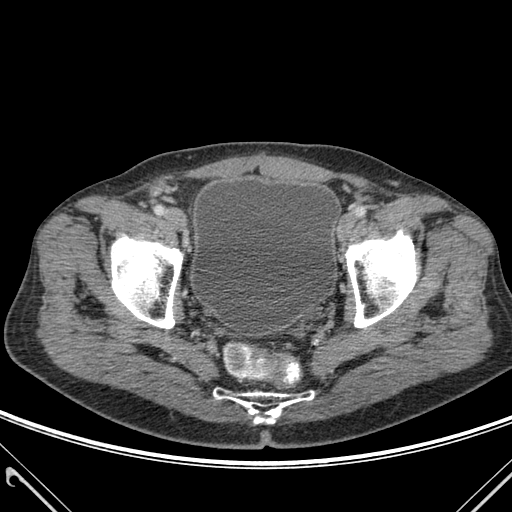
512x512 px; CT slice
3 bone regions are located at [346, 230, 416, 327], [111, 235, 182, 328], [213, 390, 313, 423]. The urinary bladder appears at [193, 180, 338, 321].